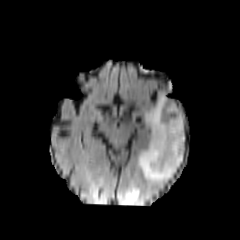
FLAIR MRI.
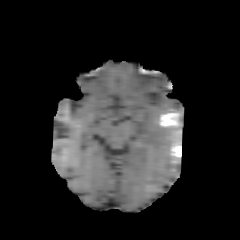
T1-weighted MRI of the same slice.
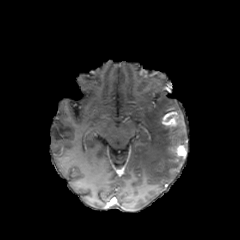
Post-contrast T1-weighted MR image of the same slice.
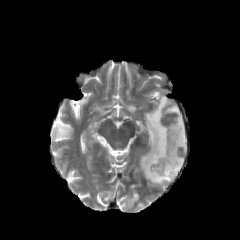
T2-weighted MR image.
Head
non-enhancing tumor core: (left=170, top=116, right=184, bottom=158) | edema: (left=125, top=192, right=139, bottom=204), (left=179, top=121, right=185, bottom=144), (left=137, top=92, right=184, bottom=185) | enhancing tumor: (left=162, top=111, right=180, bottom=127), (left=172, top=141, right=187, bottom=161)